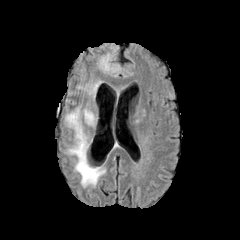
FLAIR MR image.
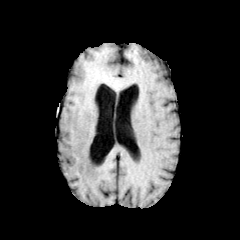
T1-weighted MR image.
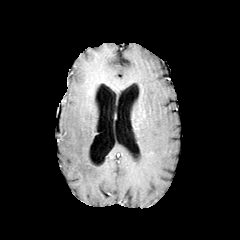
Same slice, post-contrast T1-weighted MR image.
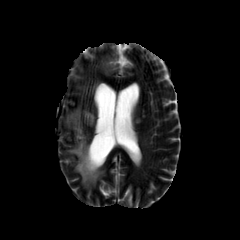
T2-weighted magnetic resonance.
240x240 | Head
edema: l=85, t=82, r=99, b=94; l=101, t=57, r=110, b=71; l=65, t=107, r=105, b=187